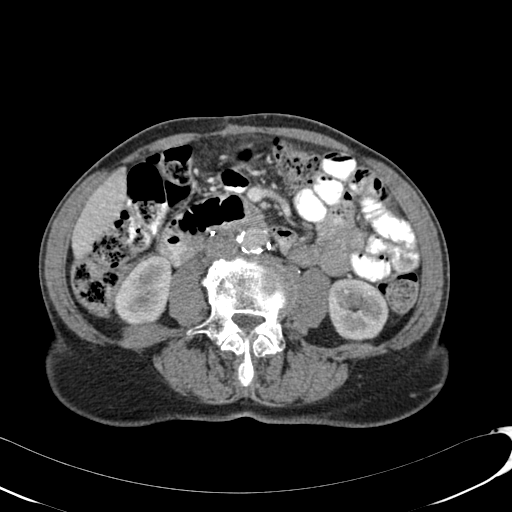
Abdomen; Computed tomography
kidney: 328,279,387,339; 115,256,171,324 | liver: 72,168,124,255